FLAIR MR.
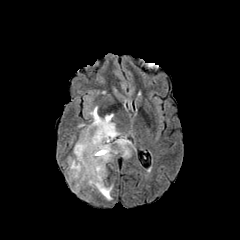
T1-weighted MR image.
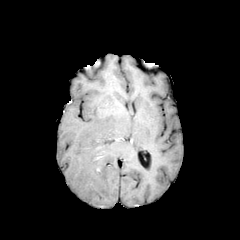
Post-contrast T1-weighted magnetic resonance.
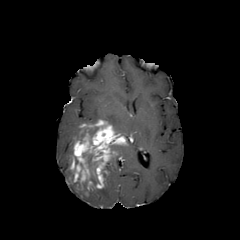
T2-weighted magnetic resonance.
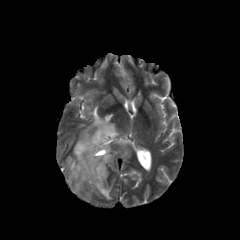
3 non-enhancing tumor core regions are bounded by box=[110, 145, 120, 151]; box=[88, 127, 98, 137]; box=[82, 154, 99, 185]. 6 edema regions are bounded by box=[90, 180, 113, 200]; box=[71, 182, 82, 193]; box=[86, 106, 120, 132]; box=[118, 146, 130, 157]; box=[66, 156, 73, 185]; box=[79, 128, 88, 139]. The enhancing tumor is located at box=[70, 119, 128, 188].